FLAIR MR.
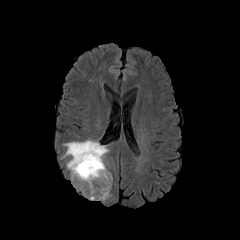
T1-weighted MRI.
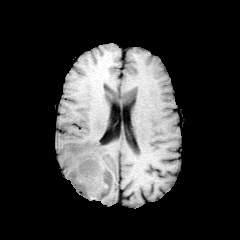
Post-contrast T1-weighted MR image.
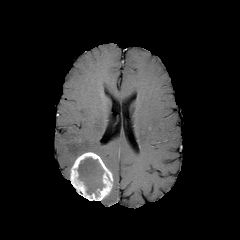
T2-weighted magnetic resonance.
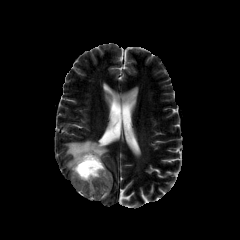
Head. 240x240.
- enhancing tumor: <bbox>70, 152, 112, 200</bbox>
- edema: <bbox>62, 139, 108, 170</bbox>
- non-enhancing tumor core: <bbox>77, 157, 104, 194</bbox>